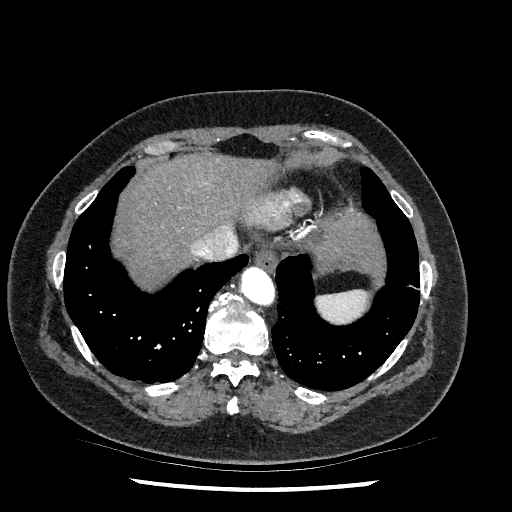
CT image
2 liver regions are located at 320,217,384,276; 116,154,273,285.